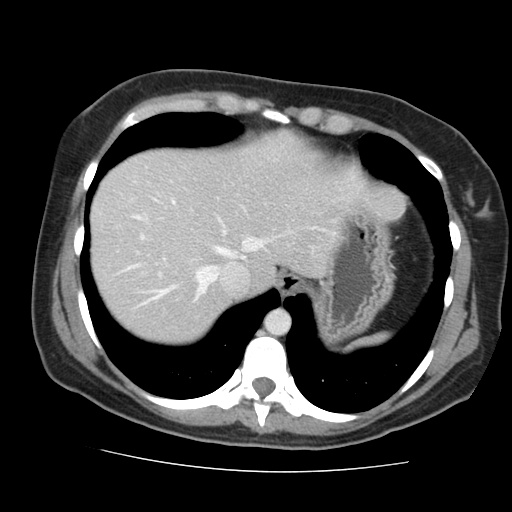
CT. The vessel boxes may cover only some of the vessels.
Hepatic vessel at {"x1": 196, "y1": 267, "x2": 216, "y2": 293}, {"x1": 155, "y1": 291, "x2": 165, "y2": 298}, {"x1": 243, "y1": 239, "x2": 261, "y2": 250}, {"x1": 141, "y1": 237, "x2": 142, "y2": 238}.